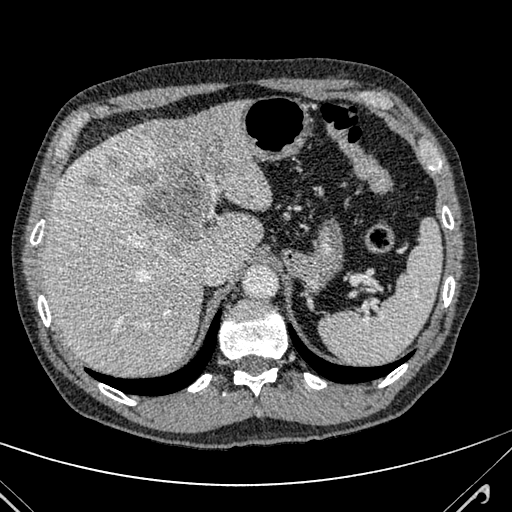
Abdomen | Computed tomography
Focal liver lesion — region(130, 146, 224, 245); region(105, 155, 125, 174); region(88, 179, 100, 188).
Liver — region(45, 100, 270, 374).